Abdomen, Slice 565/630, CT scan slice
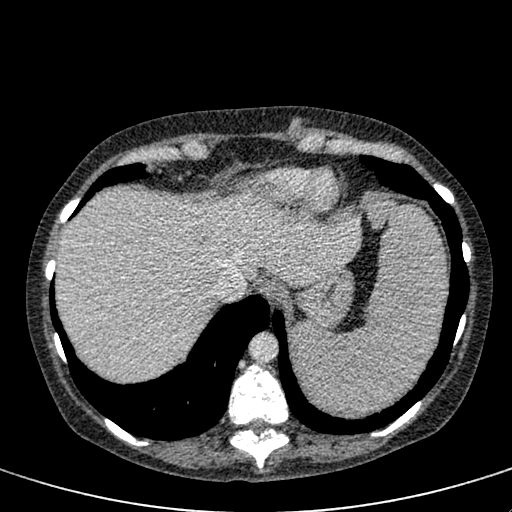 Segmented structures:
• liver: <box>57,192,360,381</box>
• focal liver lesion: <box>190,229,214,249</box>